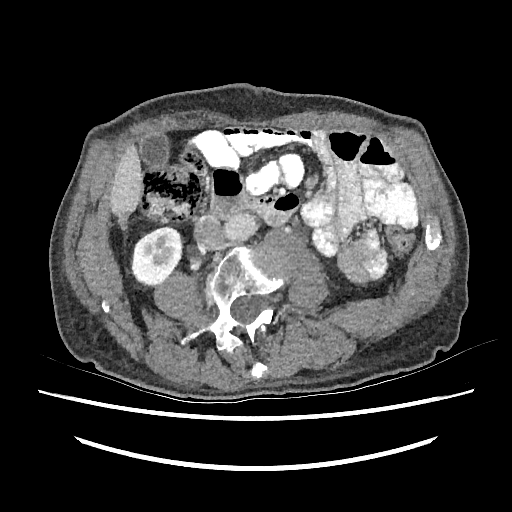

Abdomen, CT image
Kidney: bbox=[132, 228, 181, 284].
Liver: bbox=[109, 145, 141, 228].
Liver lesion: bbox=[120, 211, 129, 228].